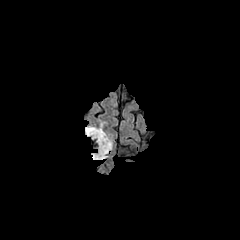
FLAIR MRI.
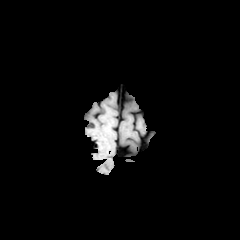
T1-weighted MR.
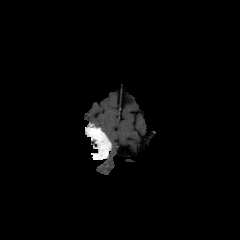
Same slice, post-contrast T1-weighted MR.
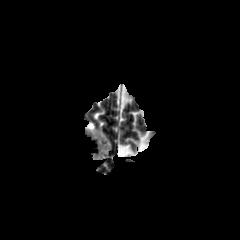
T2-weighted MR.
<segmentation>
  <enhancing_tumor>left=85, top=124, right=111, bottom=159</enhancing_tumor>
</segmentation>